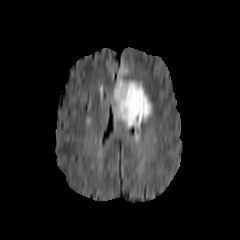
FLAIR MRI.
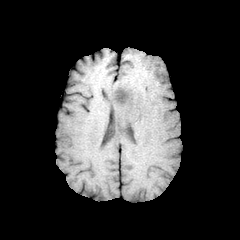
T1-weighted magnetic resonance.
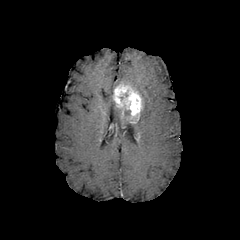
Post-contrast T1-weighted MRI.
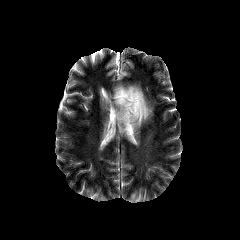
Same slice, T2-weighted MR image.
edema:
  - 114:66:153:138
enhancing_tumor:
  - 113:84:143:122